CT scan slice; Slice 217 of 366
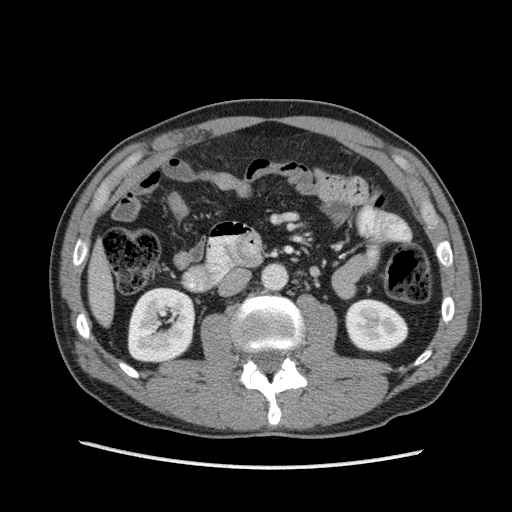 <segmentation>
  <kidney>(347,300,406,349), (129,289,193,360)</kidney>
  <liver>(88,241,114,325)</liver>
</segmentation>